Slice 452 of 630 | Computed tomography

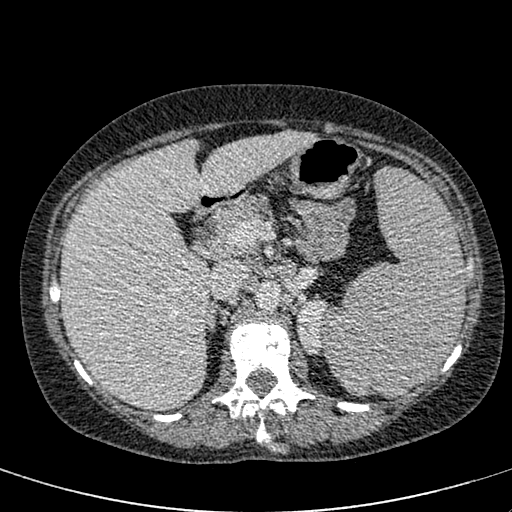

<segmentation>
  <kidney>(left=297, top=300, right=326, bottom=353)</kidney>
  <liver>(left=61, top=133, right=316, bottom=409)</liver>
</segmentation>